FLAIR MR.
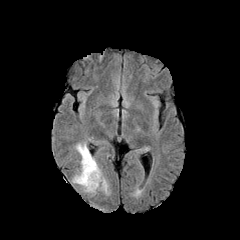
T1-weighted MR image.
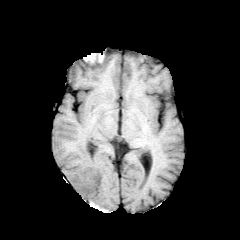
Post-contrast T1-weighted MRI.
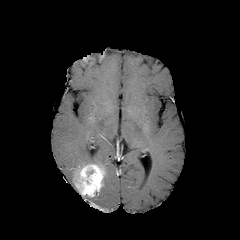
T2-weighted magnetic resonance.
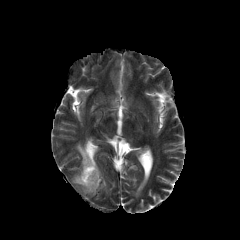
Head
The enhancing tumor is bounded by [x1=73, y1=162, x2=103, y2=196]. 2 edema regions are bounded by [x1=102, y1=178, x2=107, y2=192], [x1=76, y1=143, x2=96, y2=168].